512x512. Abdomen. CT scan slice.

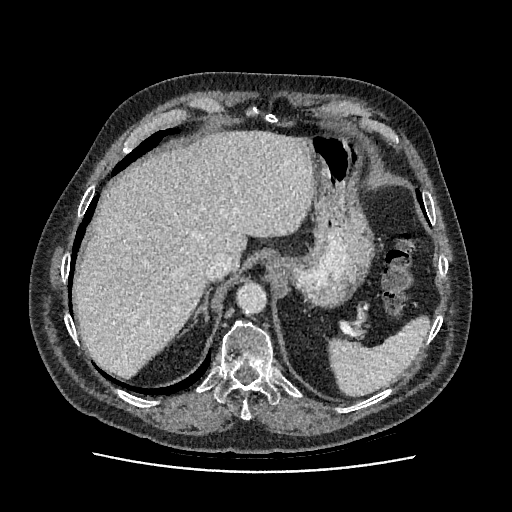
The liver appears at [x1=75, y1=132, x2=312, y2=378].